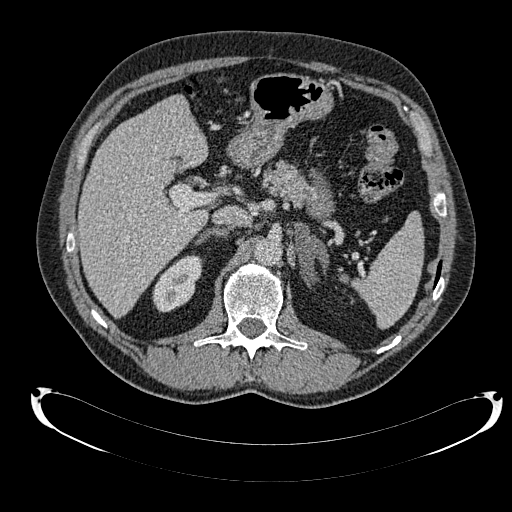 CT slice
{
  "liver": [
    "78 96 208 316"
  ],
  "kidney": [
    "153 256 200 311"
  ]
}